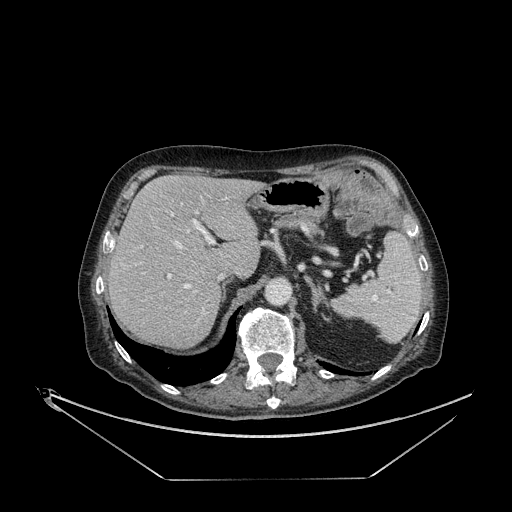
Image size 512x512. CT slice. * liver: (109,176,262,348)